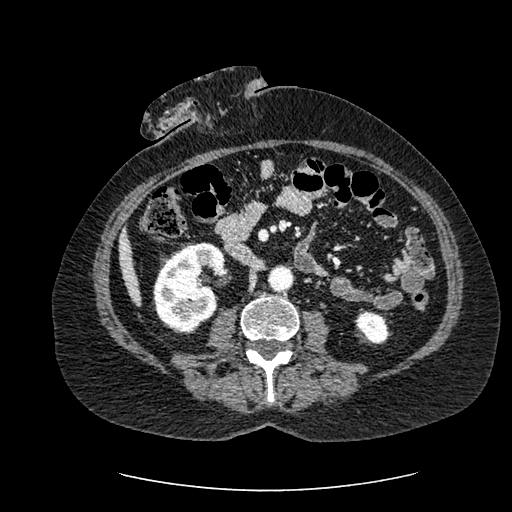
Abdomen. CT image.
The liver is located at <box>120,226,142,303</box>. 2 kidney regions are bounded by <box>154,243,223,331</box>, <box>356,312,387,342</box>.